CT scan slice; Image width 418 mm; Slice index 13
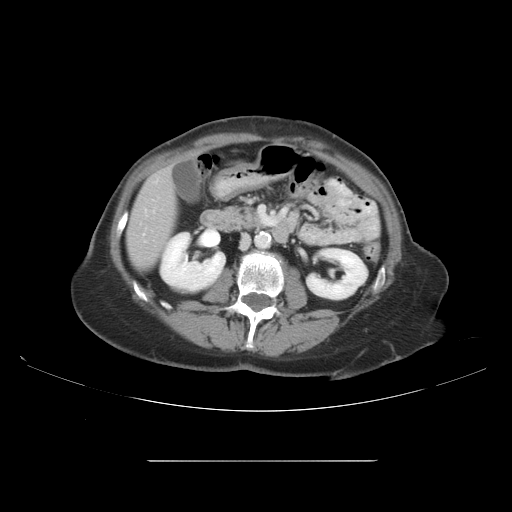 pancreas: l=219, t=206, r=259, b=230